240x240 px | Brain
FLAIR MR.
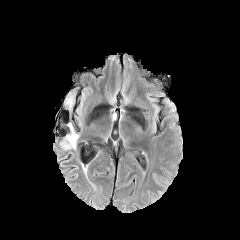
T1-weighted MRI.
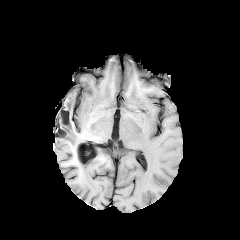
Post-contrast T1-weighted magnetic resonance.
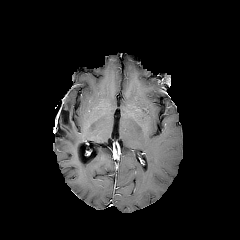
T2-weighted magnetic resonance.
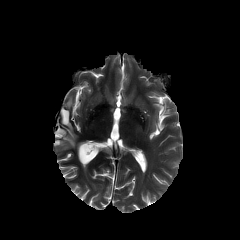
Edema — x1=76 y1=92 x2=85 y2=115, x1=64 y1=93 x2=75 y2=110, x1=59 y1=122 x2=79 y2=150.